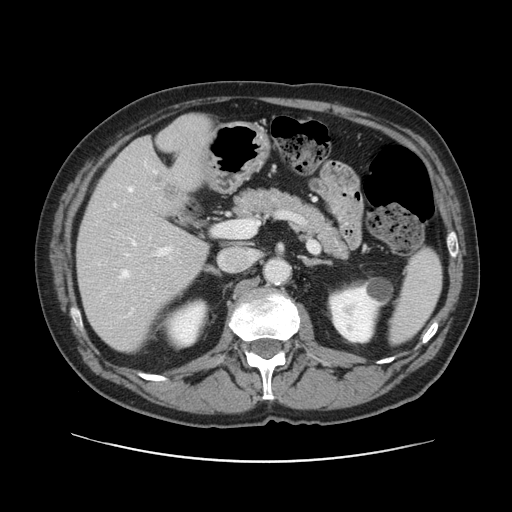
CT slice; Abdomen; 512x512 px
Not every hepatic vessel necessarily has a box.
<segmentation>
  <hepatic_vessel>133:241:135:244, 119:270:128:278, 113:203:115:205, 129:187:132:190, 126:254:128:255, 157:248:169:254</hepatic_vessel>
</segmentation>